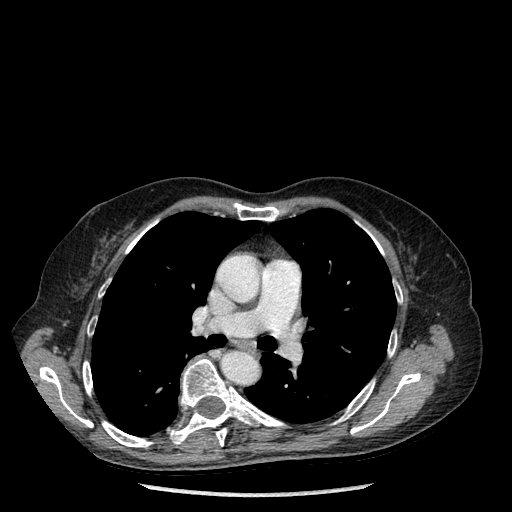 Thorax | Computed tomography

* lung: (245, 208, 396, 422), (91, 211, 261, 435)
* bone: (334, 379, 374, 424), (102, 421, 152, 447), (169, 358, 285, 444), (125, 219, 158, 253), (216, 428, 226, 446), (387, 330, 397, 357), (87, 318, 96, 335), (82, 361, 92, 395), (393, 280, 402, 303), (233, 203, 280, 221), (98, 279, 109, 297), (363, 227, 384, 255), (39, 366, 93, 427), (350, 372, 420, 434)